Field of view 351x351 mm; CT; 512x512; Slice 315 of 588 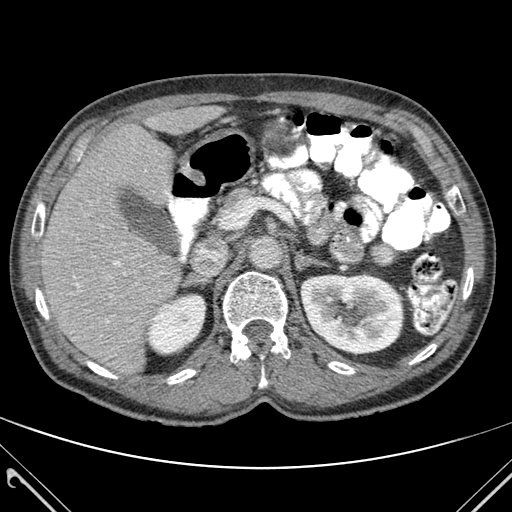 • liver: 148, 106, 221, 134; 40, 125, 180, 373
• bone: 88, 362, 115, 378; 448, 186, 463, 207; 410, 344, 435, 364; 168, 369, 195, 383; 463, 268, 473, 298; 36, 289, 48, 318; 329, 362, 353, 373; 259, 376, 266, 386; 223, 272, 289, 361; 32, 202, 44, 238
• kidney: 148, 296, 204, 352; 301, 275, 402, 352